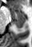

MR image. Image size 32x47. Hippocampus.
anterior hippocampus: 11 10 25 18 | posterior hippocampus: 13 19 25 30